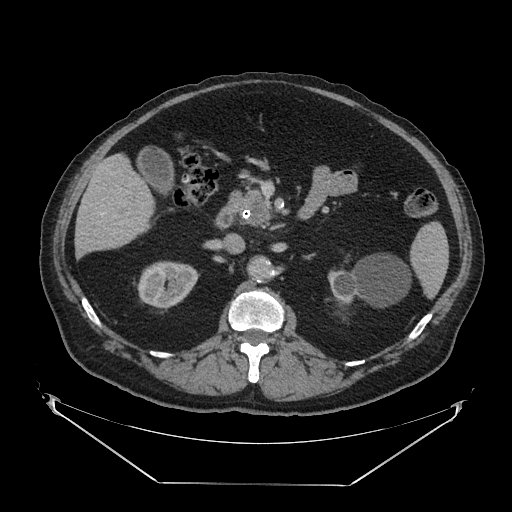

CT scan slice.
pancreas: 230:191:261:210, 251:201:269:222 | pancreatic tumor: 251:198:265:215